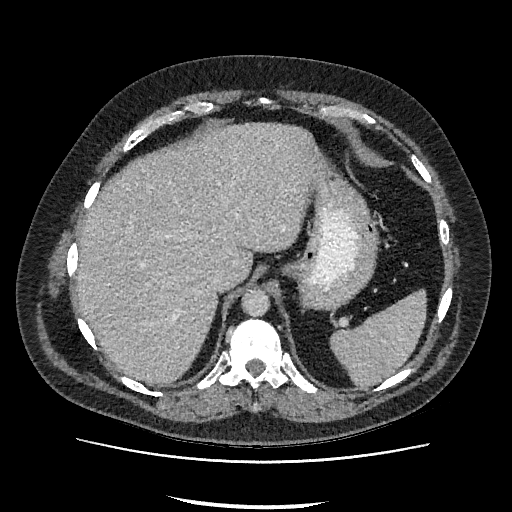 Abdomen. Computed tomography. Liver: [77, 124, 315, 382].